FLAIR magnetic resonance.
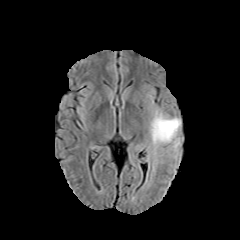
T1-weighted MR.
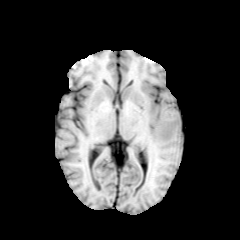
Post-contrast T1-weighted magnetic resonance.
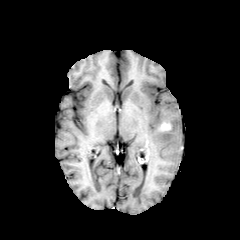
T2-weighted MRI.
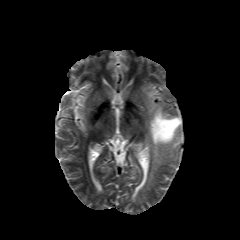
Brain
Edema at bbox=[140, 102, 182, 163].
Non-enhancing tumor core at bbox=[162, 123, 170, 130].